CT | Slice 67/131 | Abdomen

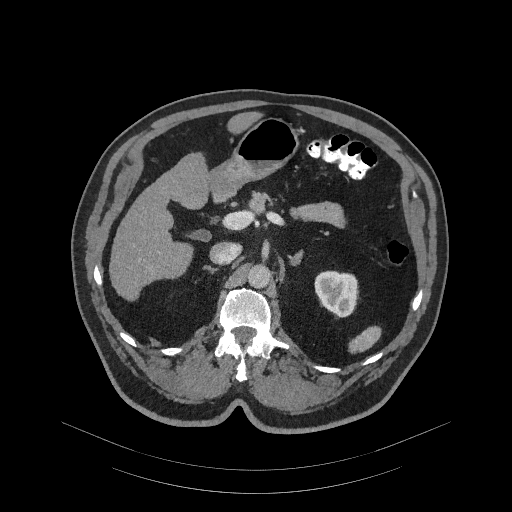
Pancreas: bounding box [249,191,269,212].